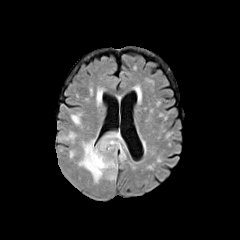
FLAIR MR image.
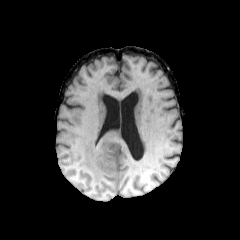
T1-weighted magnetic resonance of the same slice.
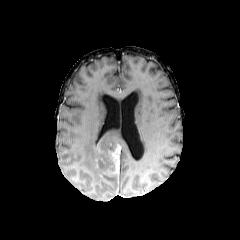
Post-contrast T1-weighted magnetic resonance.
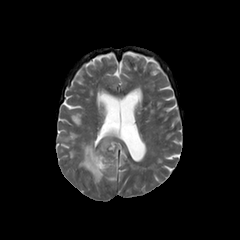
T2-weighted MR.
240x240
The enhancing tumor is bounded by 103, 144, 121, 177. The non-enhancing tumor core appears at 95, 142, 121, 174. 3 edema regions are located at 59, 131, 77, 143; 69, 150, 75, 158; 78, 129, 127, 182.